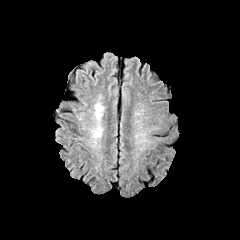
FLAIR MRI.
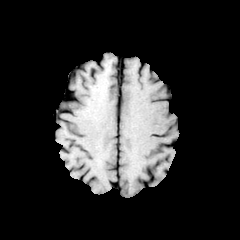
T1-weighted MRI.
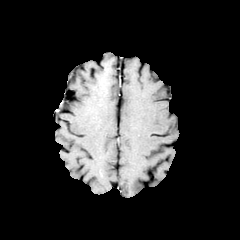
Same slice, post-contrast T1-weighted magnetic resonance.
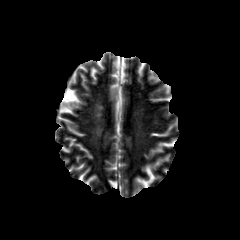
T2-weighted magnetic resonance of the same slice.
Head.
edema:
  - [91,102,103,145]